Field of view 240x240 mm, Head, Image size 240x240
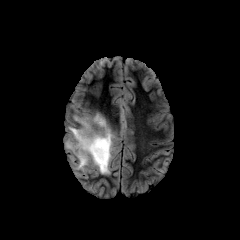
FLAIR MR image.
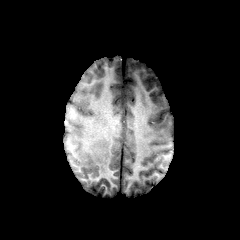
T1-weighted MR image.
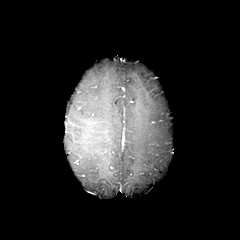
Same slice, post-contrast T1-weighted MRI.
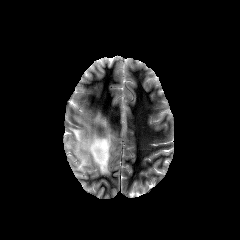
T2-weighted MRI of the same slice.
edema:
  - 68 114 114 175